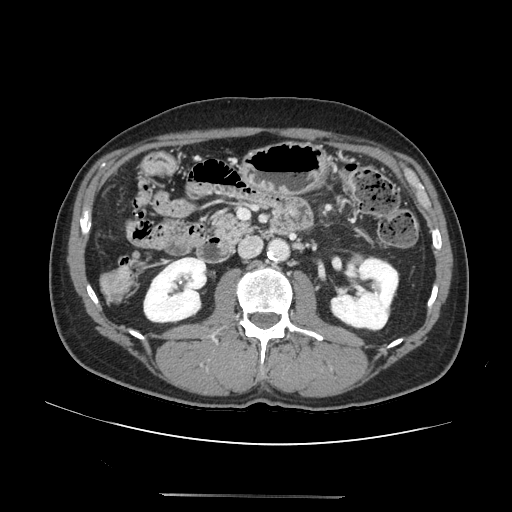
Computed tomography. Abdomen.
Pancreas: bounding box box(213, 211, 256, 244).